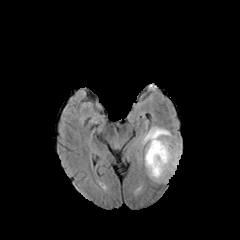
FLAIR MR.
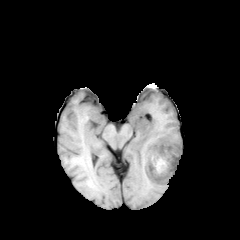
Same slice, T1-weighted MRI.
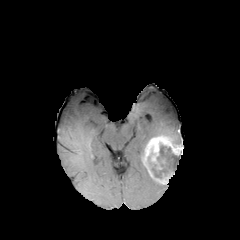
Post-contrast T1-weighted MR image of the same slice.
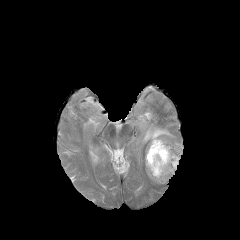
T2-weighted magnetic resonance of the same slice.
Head
2 enhancing tumor regions appear at bbox(156, 175, 172, 184); bbox(143, 136, 183, 177). The edema is at bbox(132, 120, 182, 163). The non-enhancing tumor core is at bbox(146, 143, 181, 179).